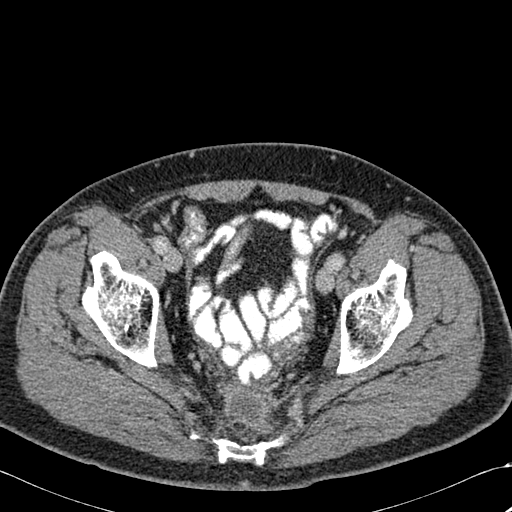 CT image

3 bone regions appear at <bbox>337, 259, 411, 373</bbox>, <bbox>82, 251, 158, 366</bbox>, <bbox>215, 439, 280, 463</bbox>.